CT | 512x512 px | Slice 441 of 519 | Liver

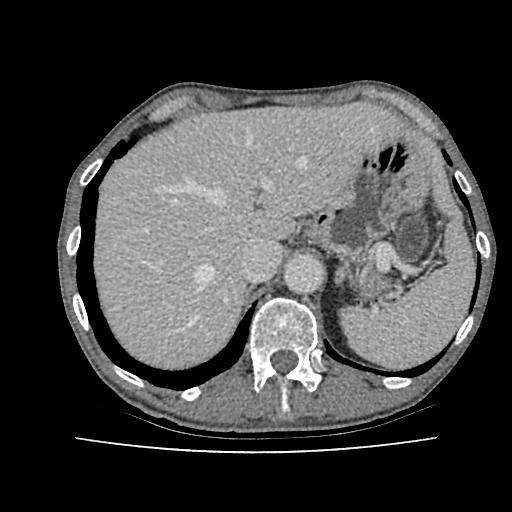
Liver = rect(92, 103, 405, 369).